Image width 373 mm. Abdomen. Computed tomography.
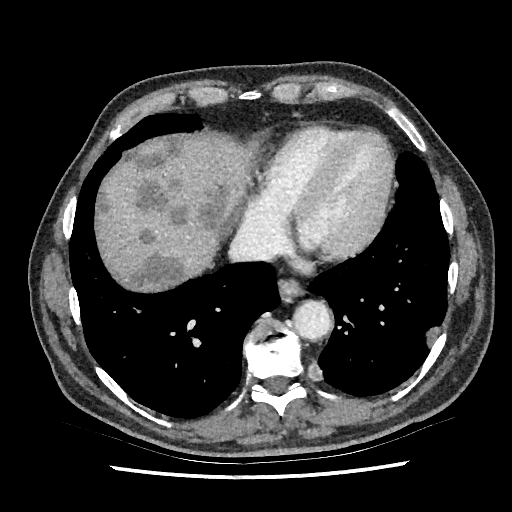 7 liver lesion regions are located at (121, 135, 188, 171), (136, 179, 187, 225), (168, 176, 182, 189), (121, 252, 184, 288), (140, 227, 154, 245), (97, 199, 110, 216), (196, 180, 234, 233). 3 liver regions appear at (97, 133, 253, 283), (133, 138, 166, 154), (128, 287, 162, 290).